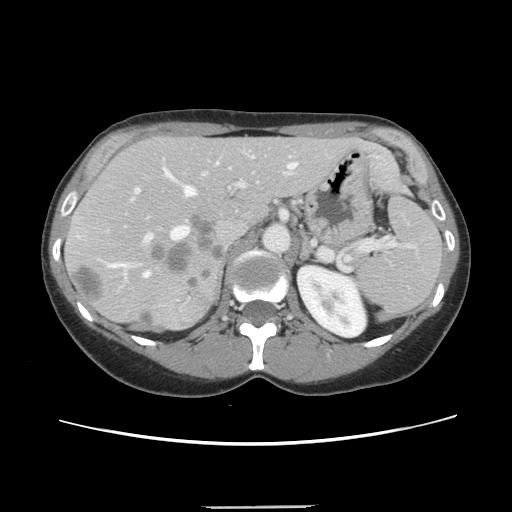
CT scan slice
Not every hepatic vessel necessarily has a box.
liver_tumor:
  - 166,244,192,272
  - 78,266,101,301
hepatic_vessel:
  - 131,198,132,200
  - 170,226,188,238
  - 250,156,252,157
  - 135,188,138,193
  - 144,233,151,241
  - 105,262,129,278
  - 143,272,148,276
  - 202,172,205,174
  - 238,183,243,186
  - 215,161,218,164
  - 285,162,295,174
  - 184,186,194,195
  - 163,166,172,179